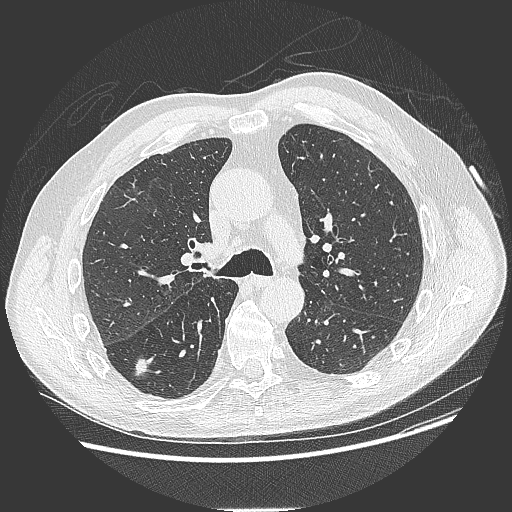 512x512. Computed tomography. Lung. <segmentation>
  <lung_tumor>132:354:154:379</lung_tumor>
</segmentation>